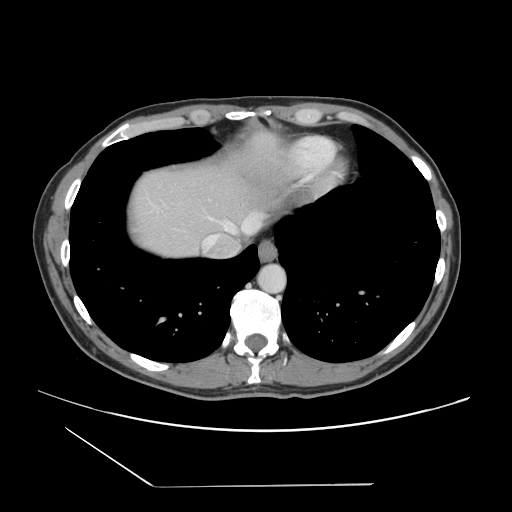

CT scan slice | Abdomen
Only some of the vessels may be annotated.
hepatic vessel: 209 217 213 220, 222 221 236 232, 150 202 151 204, 242 214 261 233